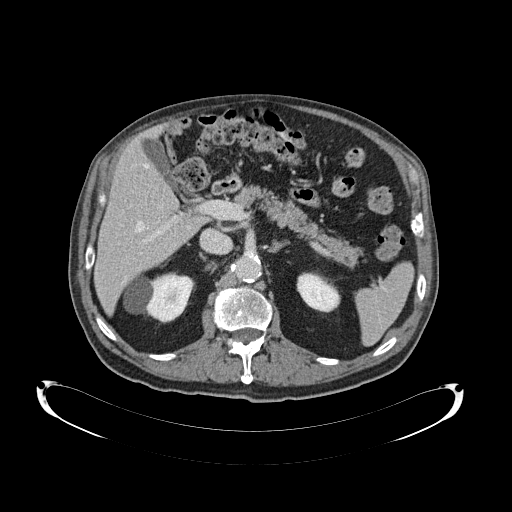 CT image

Pancreas — left=233, top=184, right=366, bottom=266.